Slice index 366. CT. Abdomen. Image size 512x512.
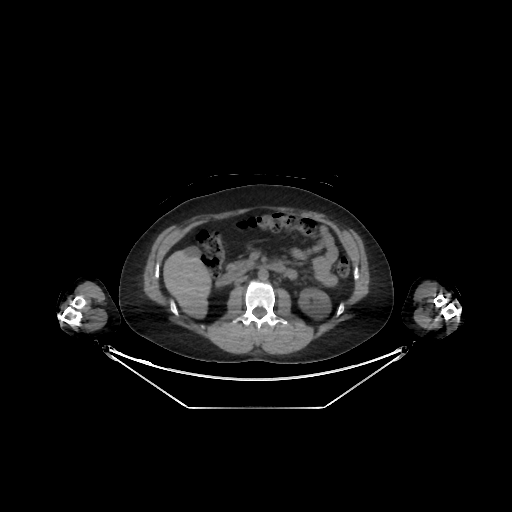

{
  "liver": [
    "<box>163,249,211,317</box>"
  ],
  "kidney": [
    "<box>298,287,331,319</box>"
  ]
}